CT image. 512x512. 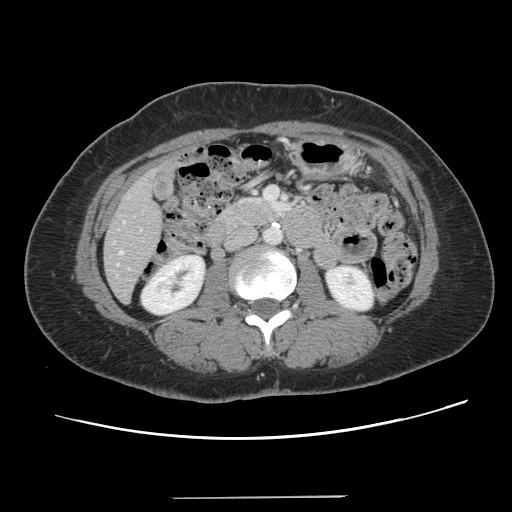
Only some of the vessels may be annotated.
Annotated regions:
• hepatic vessel: [x1=123, y1=221, x2=125, y2=223], [x1=119, y1=251, x2=122, y2=254]